Computed tomography. Slice index 49. 512x512 px.

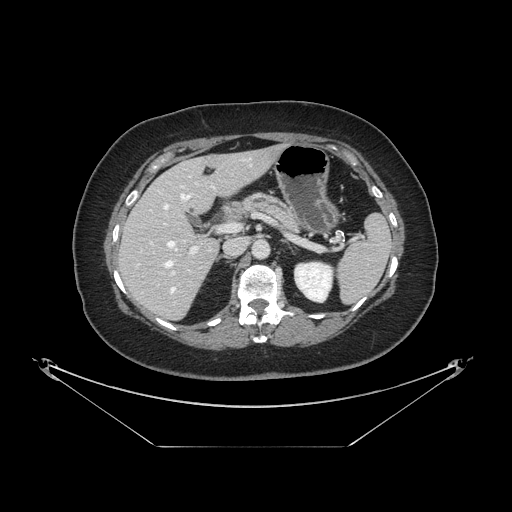 The pancreatic tumor is bounded by <box>231,204,239,212</box>. The pancreas appears at <box>227,193,298,231</box>.